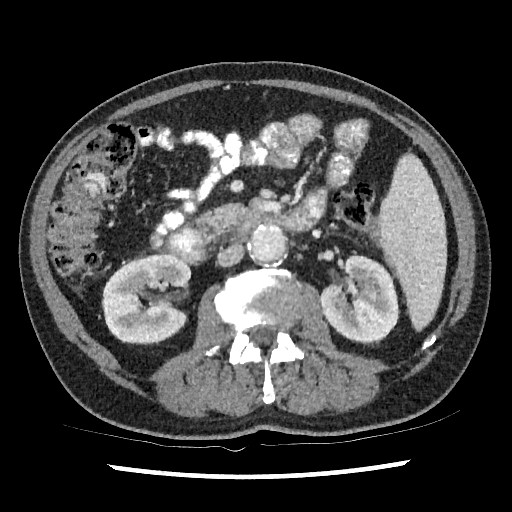
CT | Abdomen

kidney:
  - (left=320, top=256, right=397, bottom=341)
  - (left=102, top=253, right=190, bottom=342)